512x512 | CT scan slice 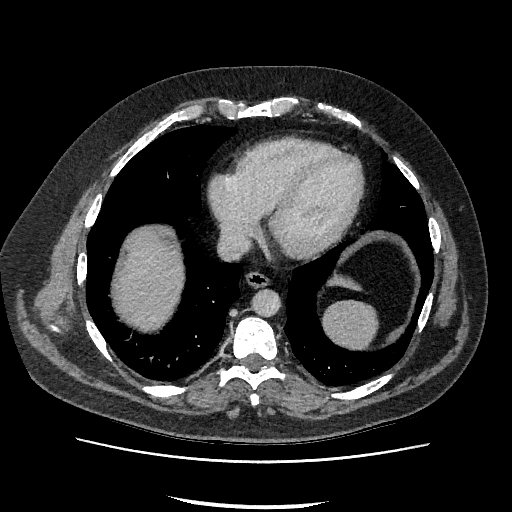
Segmented structures:
- liver: <box>329,278,357,289</box>, <box>117,229,182,328</box>